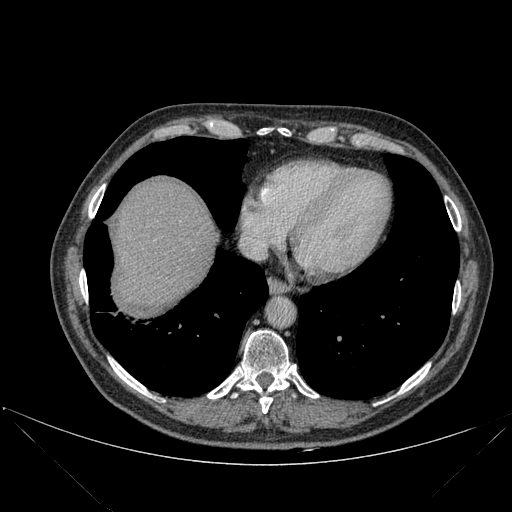 CT image. Image size 512x512.
{
  "liver": [
    "left=109, top=183, right=219, bottom=312"
  ],
  "lung": [
    "left=297, top=153, right=459, bottom=399",
    "left=83, top=136, right=267, bottom=396"
  ],
  "bone": [
    "left=207, top=330, right=318, bottom=398",
    "left=398, top=364, right=430, bottom=393",
    "left=79, top=270, right=87, bottom=300",
    "left=279, top=128, right=288, bottom=135",
    "left=445, top=196, right=461, bottom=230",
    "left=452, top=283, right=460, bottom=312",
    "left=109, top=358, right=148, bottom=395",
    "left=89, top=184, right=104, bottom=218",
    "left=260, top=397, right=272, bottom=413"
  ]
}